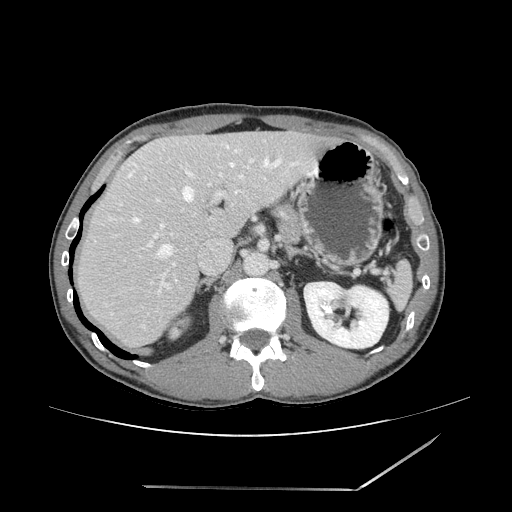
Abdomen, Computed tomography
Pancreas: bounding box (276, 201, 302, 245).